36x47 | Slice index 15 | Field of view 36 mm wide, 1.00 mm slice spacing | MRI 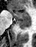

Posterior hippocampus: bounding box {"x1": 16, "y1": 21, "x2": 30, "y2": 28}.
Anterior hippocampus: bounding box {"x1": 8, "y1": 8, "x2": 30, "y2": 20}.